FLAIR MRI.
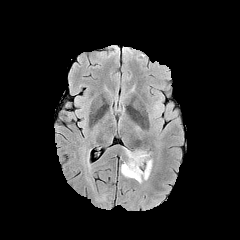
T1-weighted MR image.
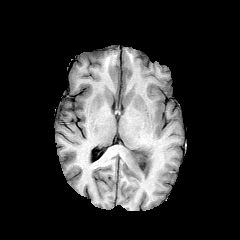
Post-contrast T1-weighted MRI.
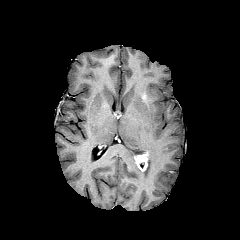
T2-weighted magnetic resonance.
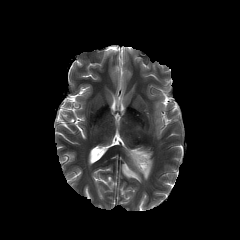
240x240; Brain
<segmentation>
  <edema>x1=121 y1=147 x2=152 y2=183</edema>
  <enhancing_tumor>x1=134 y1=152 x2=148 y2=171</enhancing_tumor>
</segmentation>